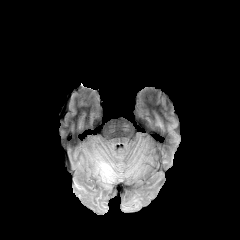
FLAIR MR.
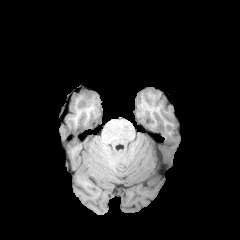
T1-weighted magnetic resonance of the same slice.
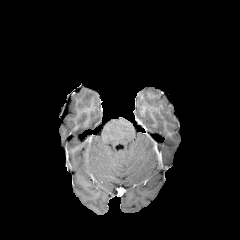
Post-contrast T1-weighted MR image of the same slice.
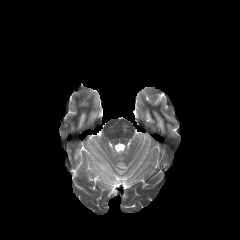
Same slice, T2-weighted MRI.
Segmented structures:
• edema: 93,155,118,185